Head; Slice index 57
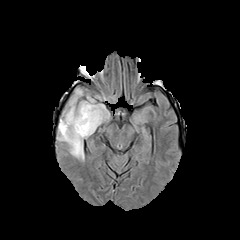
FLAIR MR image.
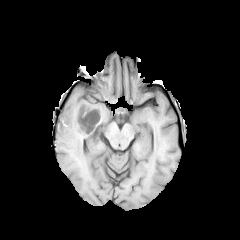
T1-weighted MR image of the same slice.
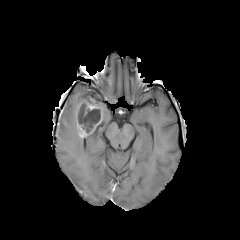
Post-contrast T1-weighted MR of the same slice.
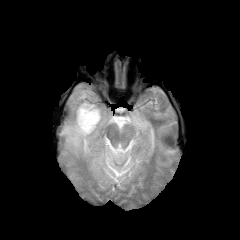
Same slice, T2-weighted magnetic resonance.
Edema — <bbox>134, 116, 143, 125</bbox>, <bbox>58, 89, 109, 159</bbox>.
Non-enhancing tumor core — <bbox>76, 101, 103, 133</bbox>.